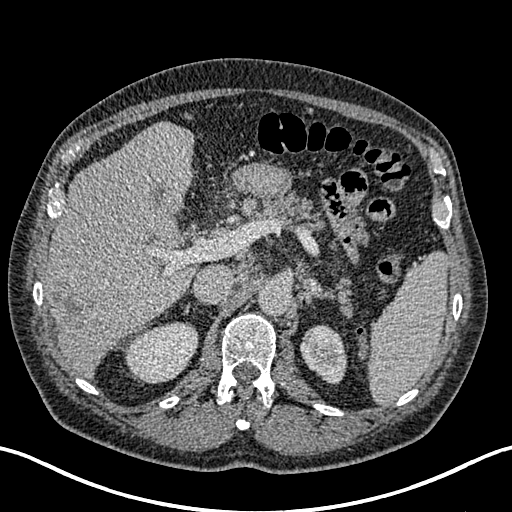 Liver, Computed tomography
hepatic_lesion:
  - 150, 180, 170, 200
  - 52, 285, 97, 325
  - 167, 234, 180, 242
kidney:
  - 301, 326, 345, 382
  - 127, 323, 197, 382
liver:
  - 45, 122, 196, 377